FLAIR MR image.
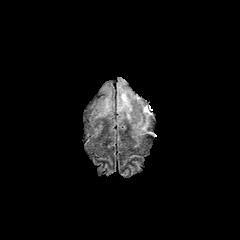
T1-weighted magnetic resonance.
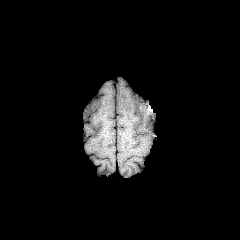
Post-contrast T1-weighted magnetic resonance.
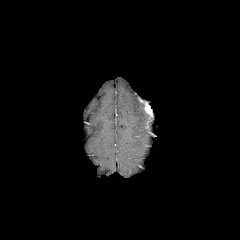
T2-weighted magnetic resonance.
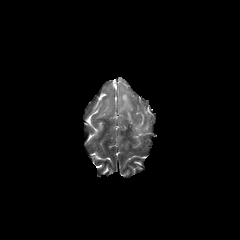
Image size 240x240
3 edema regions are located at x1=117, y1=87, x2=132, y2=120; x1=134, y1=109, x2=151, y2=132; x1=100, y1=98, x2=112, y2=115.